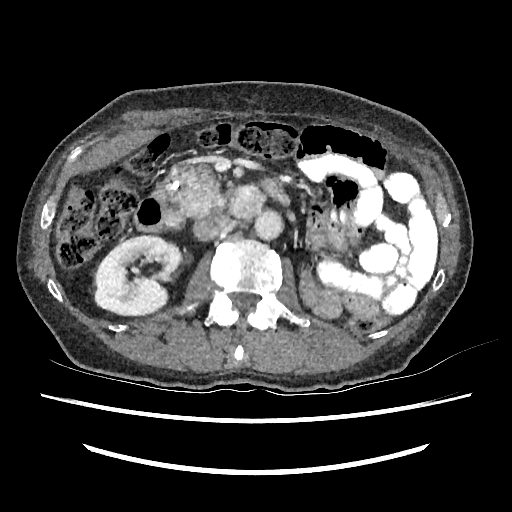
512x512 px, CT image

kidney: rect(95, 236, 180, 315)